Hippocampus; Slice 23/33; 35x53; Magnetic resonance
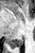 Posterior hippocampus: bounding box left=9, top=36, right=22, bottom=48.